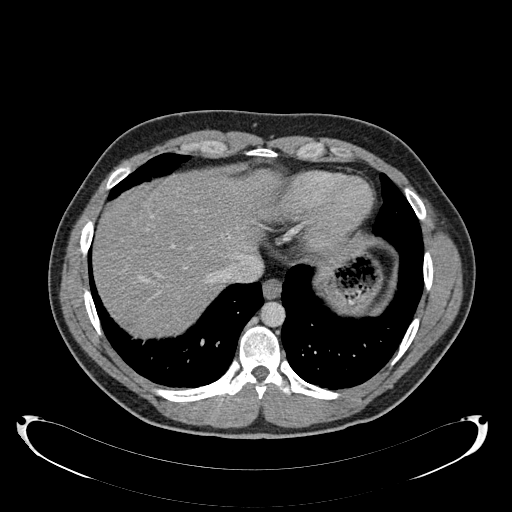

CT scan slice
Liver = left=93, top=170, right=282, bottom=336.